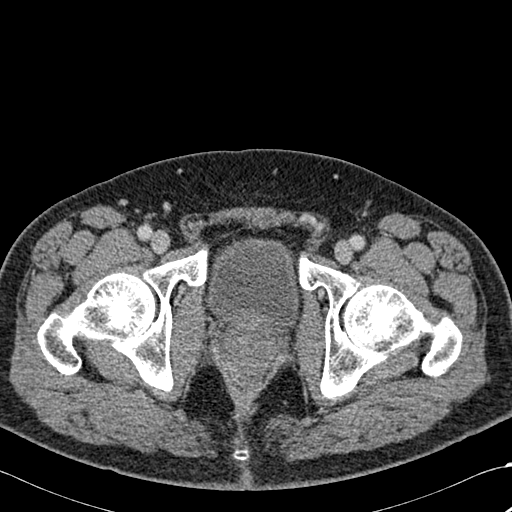

Computed tomography

Segmented structures:
* bone: region(37, 250, 207, 391); region(299, 258, 461, 398)